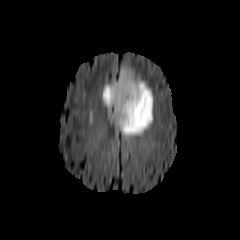
FLAIR MR.
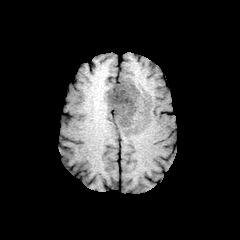
T1-weighted MRI of the same slice.
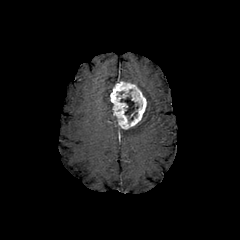
Post-contrast T1-weighted MR of the same slice.
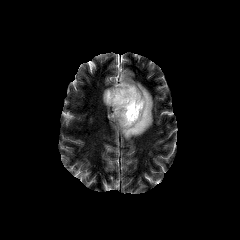
T2-weighted MR image.
Head. 240x240 px.
<segmentation>
  <non-enhancing_tumor_core>left=121, top=97, right=138, bottom=116</non-enhancing_tumor_core>
  <edema>left=118, top=68, right=154, bottom=139; left=102, top=79, right=115, bottom=110</edema>
  <enhancing_tumor>left=109, top=79, right=146, bottom=129</enhancing_tumor>
</segmentation>